FLAIR MR image.
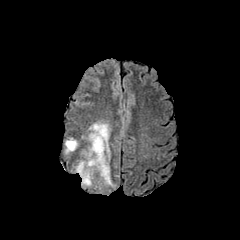
T1-weighted magnetic resonance.
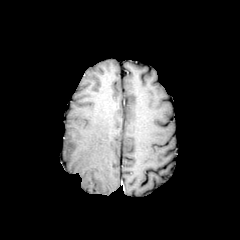
Post-contrast T1-weighted magnetic resonance.
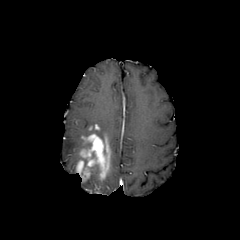
T2-weighted MR.
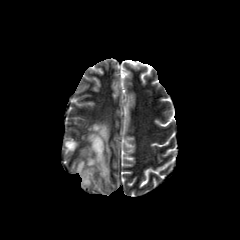
240x240 px
enhancing_tumor:
  - 80,134,111,179
  - 76,160,90,180
non-enhancing_tumor_core:
  - 81,158,90,170
edema:
  - 88,122,110,138
  - 103,168,113,186
  - 81,166,94,187
  - 64,137,78,154